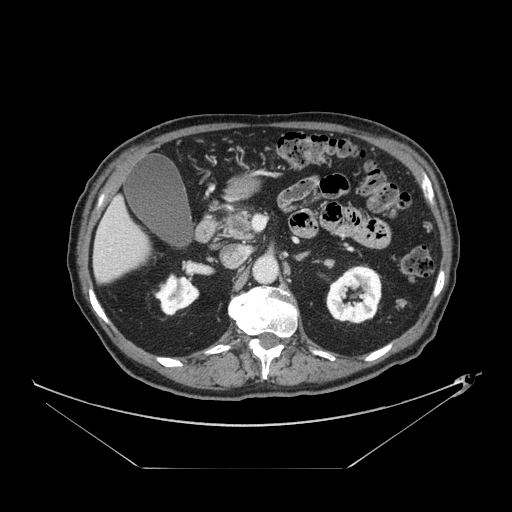

Abdomen. CT image.
pancreas:
  - (x1=221, y1=212, x2=252, y2=239)
pancreatic_tumor:
  - (x1=233, y1=221, x2=244, y2=231)